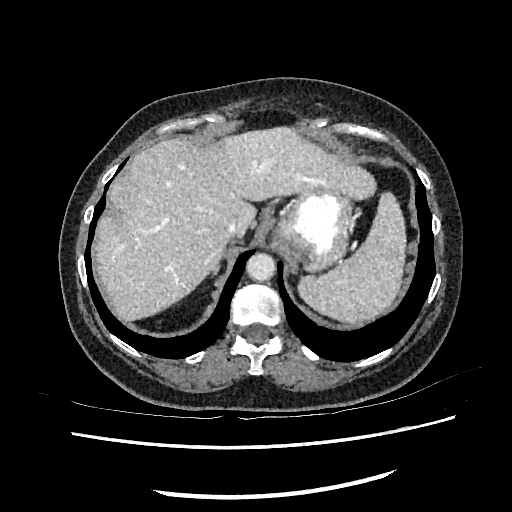

Computed tomography. Annotated regions:
- liver: left=96, top=127, right=374, bottom=319